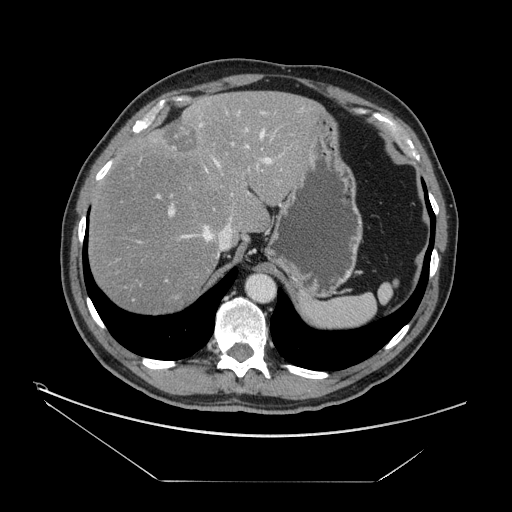

Abdomen | CT scan slice
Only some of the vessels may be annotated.
hepatic_vessel:
  - bbox=[215, 161, 218, 165]
  - bbox=[200, 124, 201, 126]
  - bbox=[260, 131, 263, 137]
  - bbox=[246, 145, 248, 147]
  - bbox=[263, 158, 270, 162]
  - bbox=[203, 227, 211, 239]
  - bbox=[169, 208, 173, 214]
  - bbox=[185, 235, 188, 236]
liver_tumor:
  - bbox=[160, 118, 195, 153]